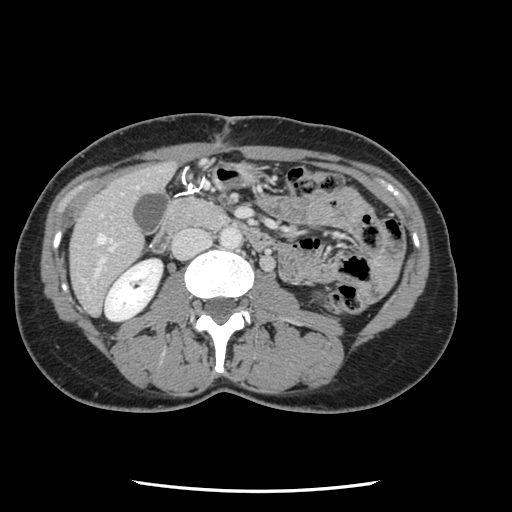

CT image.

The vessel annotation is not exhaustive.
hepatic vessel: [95,259,103,274], [96,234,113,249]